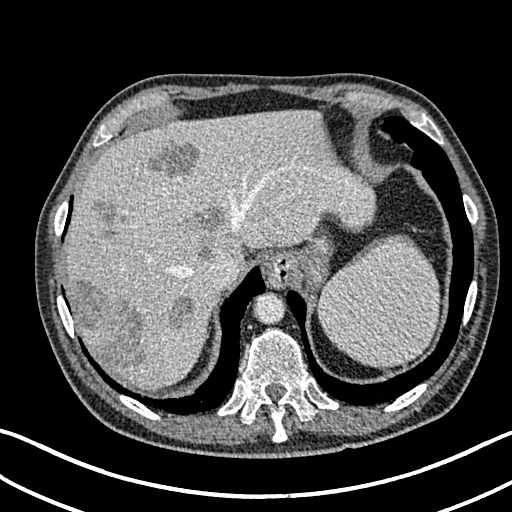

Image size 512x512; CT

<segmentation>
  <liver>rect(65, 111, 374, 386)</liver>
  <focal_liver_lesion>rect(198, 244, 213, 262); rect(146, 143, 199, 178); rect(71, 279, 146, 366); rect(181, 205, 226, 235); rect(89, 200, 125, 238); rect(169, 294, 195, 331)</focal_liver_lesion>
</segmentation>